Liver | Image width 347 mm | 512x512 px | CT slice
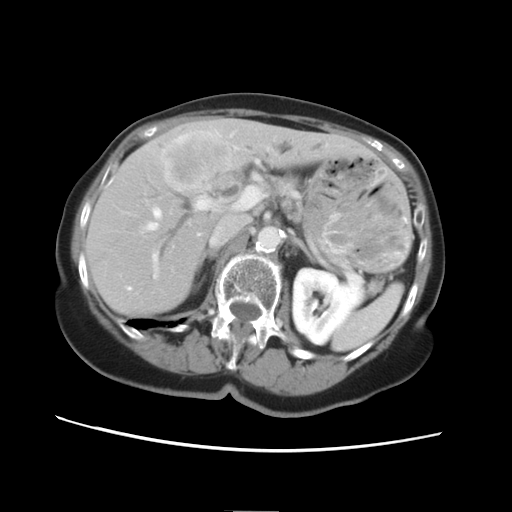 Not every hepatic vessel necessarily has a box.
hepatic_vessel:
  - (x1=196, y1=196, x2=214, y2=208)
  - (x1=154, y1=272, x2=157, y2=276)
  - (x1=155, y1=210, x2=159, y2=215)
  - (x1=152, y1=252, x2=157, y2=269)
liver_tumor:
  - (x1=162, y1=129, x2=230, y2=190)